CT scan slice

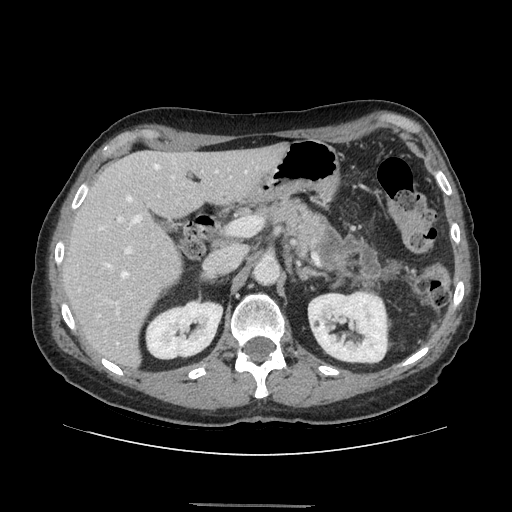

The pancreas is at left=264, top=201, right=326, bottom=247.